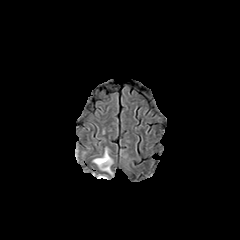
FLAIR MR.
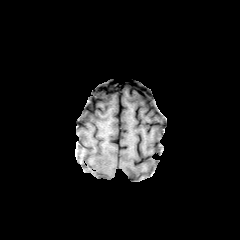
T1-weighted MRI.
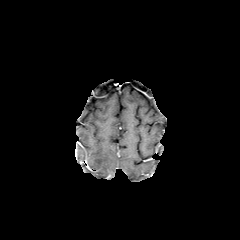
Same slice, post-contrast T1-weighted MR.
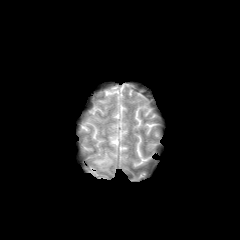
T2-weighted magnetic resonance of the same slice.
Image size 240x240; Brain
Segmented structures:
* edema: box(93, 150, 112, 172)